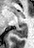 MR image | Medial temporal lobe
Posterior hippocampus — <bbox>13, 26, 26, 37</bbox>.